CT scan slice; Abdomen; 512x512; Field of view 411x411 mm

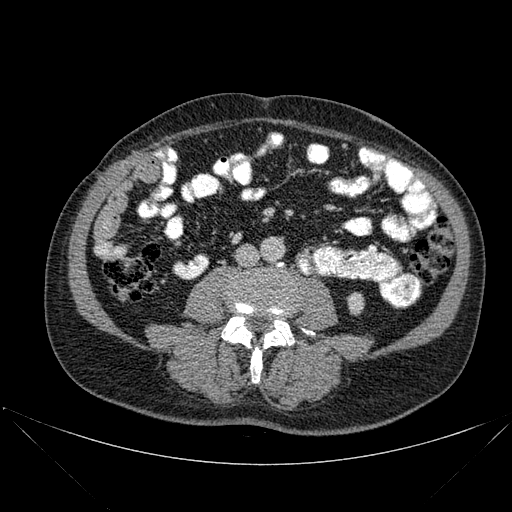 {"bone": ["[x1=250, y1=347, x2=262, y2=382]", "[x1=221, y1=263, x2=294, y2=348]"], "kidney": ["[x1=348, y1=293, x2=362, y2=313]"]}